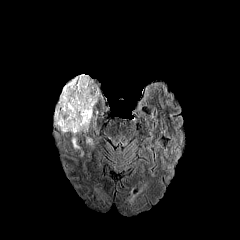
FLAIR magnetic resonance.
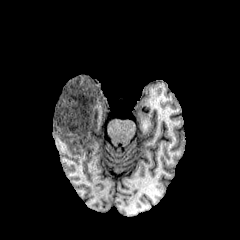
T1-weighted MRI.
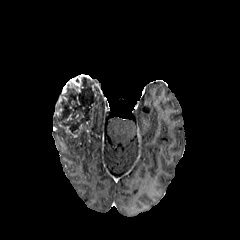
Post-contrast T1-weighted MR image of the same slice.
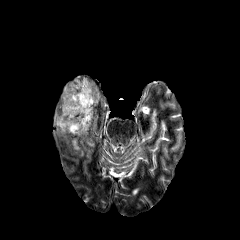
T2-weighted MRI.
240x240; Brain
Segmented structures:
• enhancing tumor: (68, 75, 89, 93), (63, 126, 77, 137)
• non-enhancing tumor core: (53, 77, 102, 149)